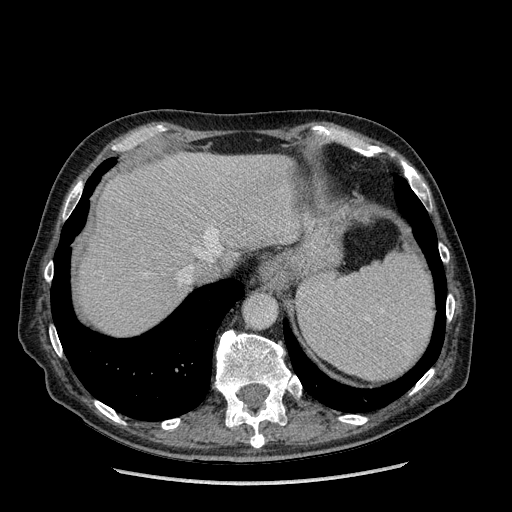
CT scan slice; Abdomen
{"liver": ["78:153:295:336"]}